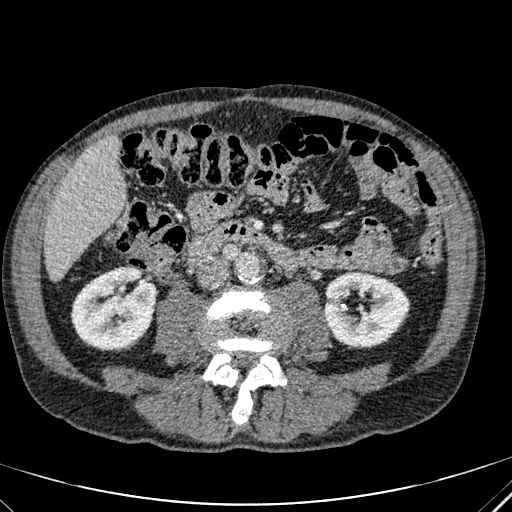

512x512; Computed tomography
The liver is at x1=45, y1=138, x2=124, y2=277. 2 kidney regions appear at x1=72, y1=268, x2=155, y2=348; x1=325, y1=273, x2=408, y2=345.